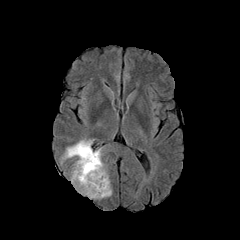
FLAIR magnetic resonance.
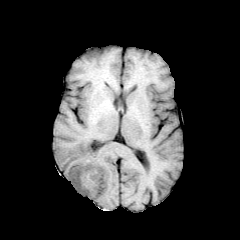
T1-weighted MRI of the same slice.
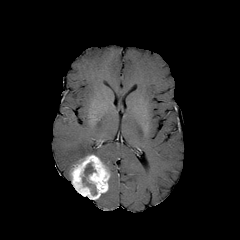
Same slice, post-contrast T1-weighted MR.
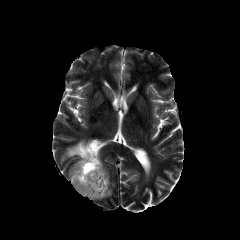
T2-weighted MR.
Head
The enhancing tumor is bounded by 69:154:109:199. 2 edema regions are located at 99:188:111:198, 62:139:102:163. The non-enhancing tumor core appears at 84:163:93:175.